Head | Slice 110 of 155 | 240x240 px | Field of view 240x240 mm
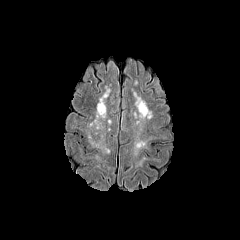
FLAIR MR image.
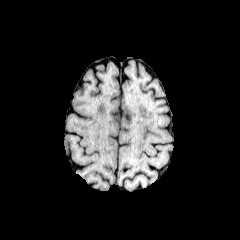
Same slice, T1-weighted MR image.
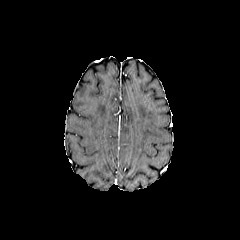
Post-contrast T1-weighted MRI.
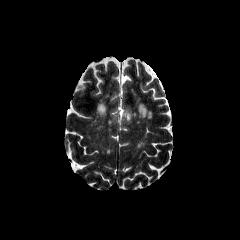
T2-weighted magnetic resonance.
The edema appears at region(97, 103, 105, 118).